CT slice
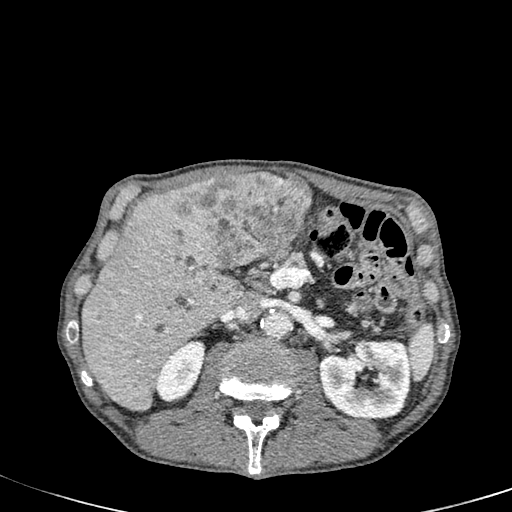 2 kidney regions are bounded by {"x1": 320, "y1": 342, "x2": 410, "y2": 417}, {"x1": 155, "y1": 342, "x2": 203, "y2": 400}. The liver is bounded by {"x1": 82, "y1": 183, "x2": 242, "y2": 410}. 2 liver lesion regions appear at {"x1": 187, "y1": 272, "x2": 196, "y2": 280}, {"x1": 179, "y1": 173, "x2": 310, "y2": 273}.